Slice index 163, CT scan slice

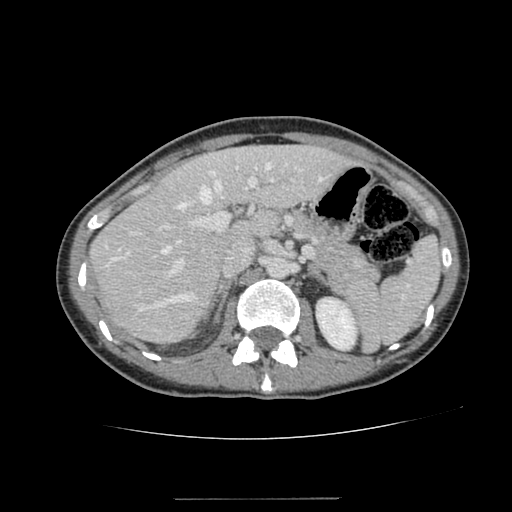
The liver is bounded by x1=90 y1=144 x2=356 y2=343. The kidney lies within x1=316 y1=298 x2=356 y2=349.